CT
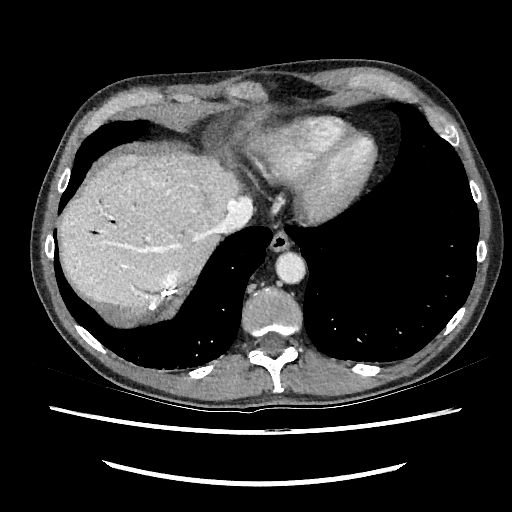 Liver = (60,151,243,313), (239,120,291,155).
Focal liver lesion = (203,193,210,206).